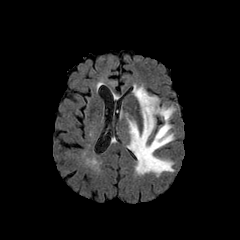
FLAIR MR image.
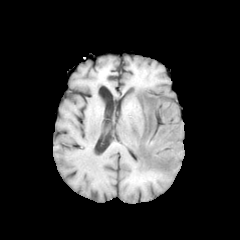
T1-weighted MRI of the same slice.
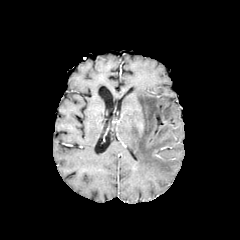
Post-contrast T1-weighted magnetic resonance of the same slice.
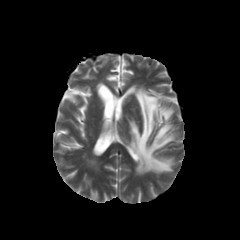
T2-weighted MR image.
The edema is located at (x1=126, y1=84, x2=176, y2=175).